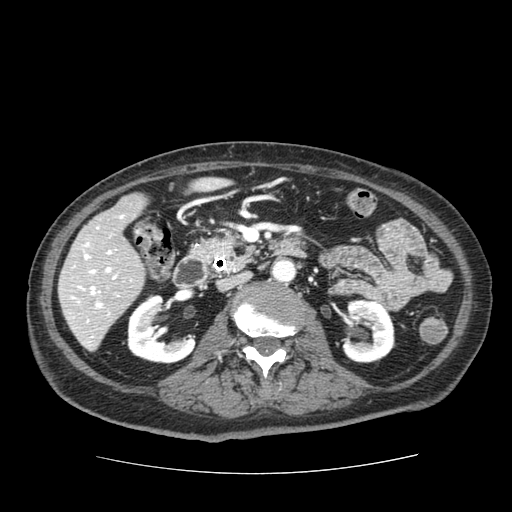 CT image; 512x512 px

Pancreas: bounding box 192 232 253 271.